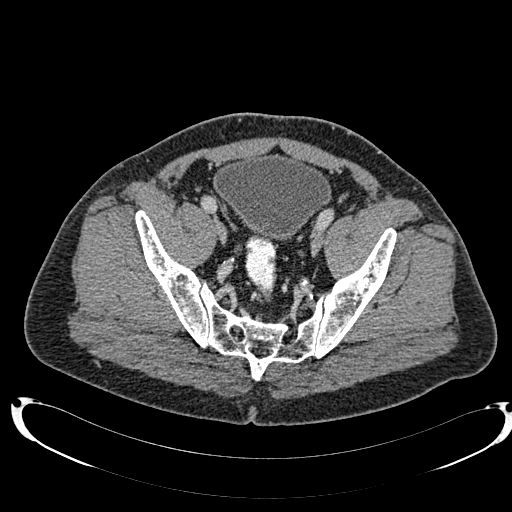

CT slice. Lower abdomen. Segmented structures:
• urinary bladder: [215,154,331,240]